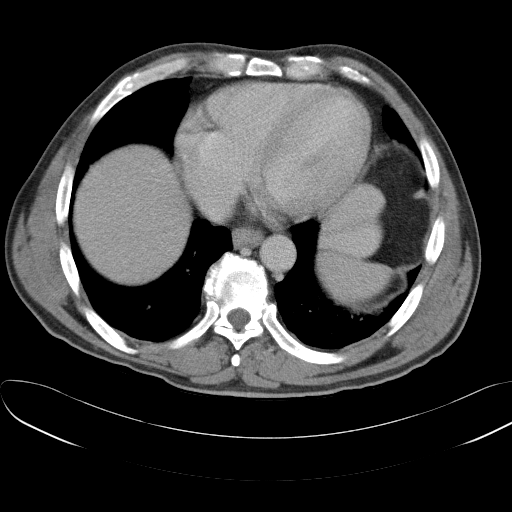

512x512 | CT
Annotated regions:
• spleen: (318, 252, 392, 302)